Computed tomography

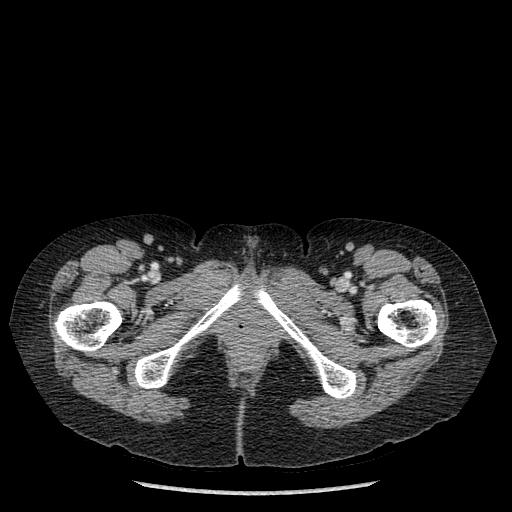

• bone: x1=252 y1=286 x2=356 y2=399, x1=54 y1=300 x2=121 y2=352, x1=377 y1=299 x2=438 y2=348, x1=134 y1=282 x2=246 y2=388